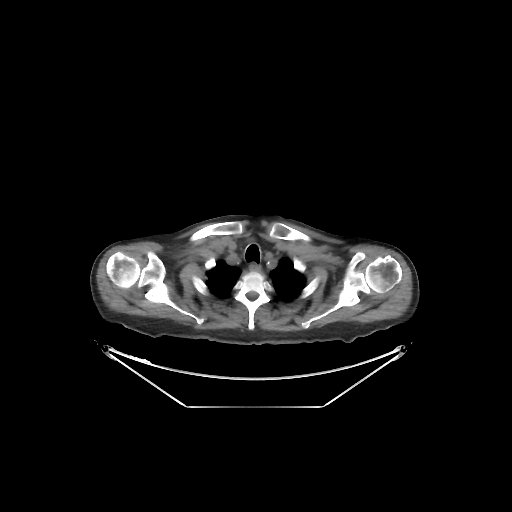

CT slice.
Annotated regions:
• lung: (left=205, top=259, right=241, bottom=299), (left=269, top=256, right=306, bottom=302), (left=245, top=244, right=259, bottom=263)
• bone: (left=270, top=223, right=309, bottom=241), (left=307, top=279, right=317, bottom=293), (left=106, top=251, right=202, bottom=323), (left=191, top=222, right=241, bottom=240), (left=302, top=252, right=401, bottom=327), (left=235, top=272, right=269, bottom=328), (left=206, top=257, right=215, bottom=268), (left=192, top=276, right=205, bottom=292)